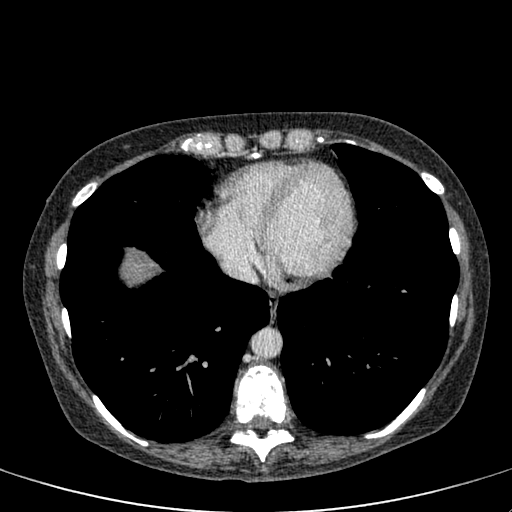

CT scan slice.

<segmentation>
  <liver>left=124, top=254, right=155, bottom=284</liver>
</segmentation>